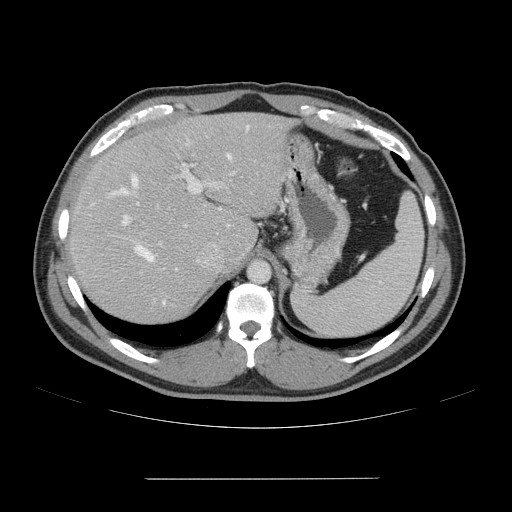 CT scan slice
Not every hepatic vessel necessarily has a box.
14 hepatic vessel regions appear at box=[123, 215, 129, 224]; box=[162, 300, 165, 304]; box=[91, 204, 93, 205]; box=[180, 163, 202, 193]; box=[246, 125, 248, 129]; box=[134, 246, 153, 260]; box=[184, 224, 186, 226]; box=[132, 175, 137, 186]; box=[137, 203, 138, 204]; box=[108, 188, 128, 196]; box=[159, 242, 161, 243]; box=[210, 184, 211, 185]; box=[227, 154, 230, 158]; box=[175, 268, 177, 270].